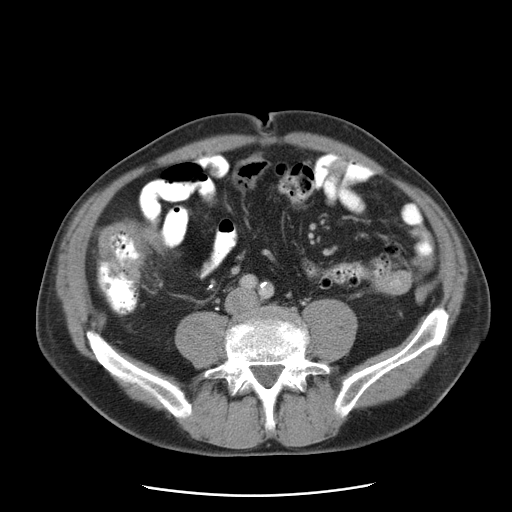
CT. 512x512 px. Findings:
- colon tumor: l=99, t=220, r=150, b=280